CT slice, 512x512

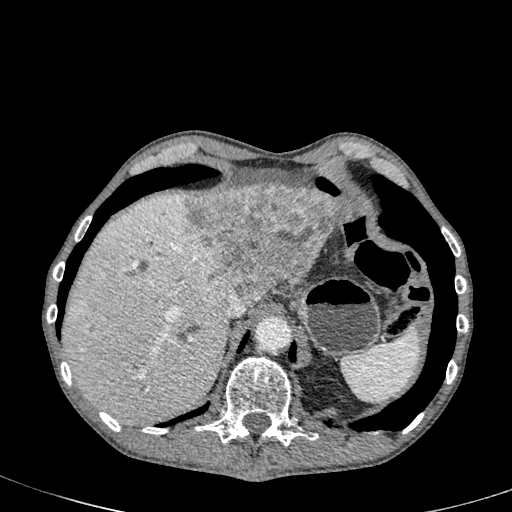 Liver lesion: l=185, t=184, r=341, b=305.
Liver: l=334, t=198, r=349, b=221; l=252, t=278, r=283, b=305; l=285, t=274, r=301, b=281; l=61, t=194, r=237, b=425.